Abdomen; Slice index 54; Computed tomography; Field of view 470x470 mm 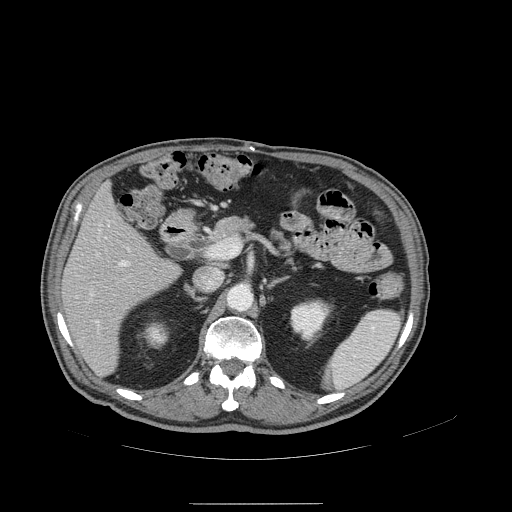

<segmentation>
  <pancreatic_tumor>215 216 245 236</pancreatic_tumor>
  <pancreas>209 212 306 275</pancreas>
</segmentation>